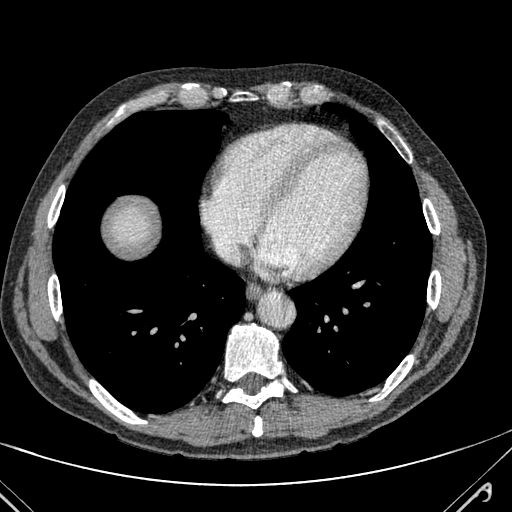

Computed tomography
The liver is at 111 208 151 249.